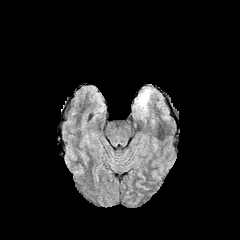
FLAIR MR image.
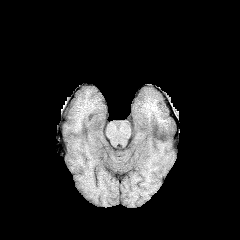
T1-weighted magnetic resonance.
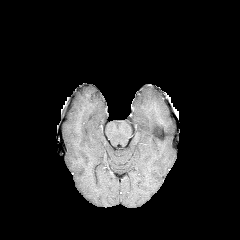
Post-contrast T1-weighted MRI.
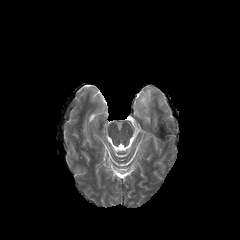
Same slice, T2-weighted MR.
240x240
The edema is bounded by 137:95:148:111.